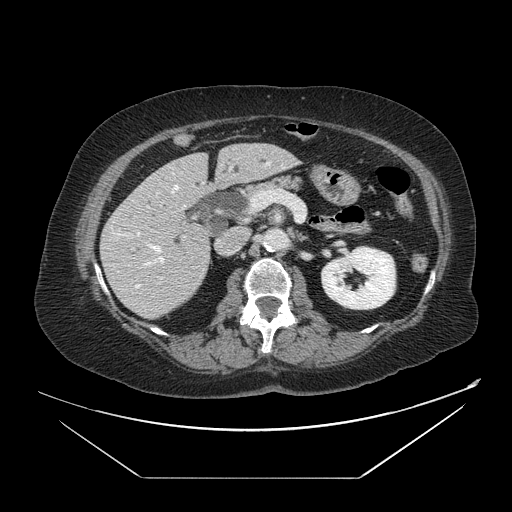
CT | 512x512

The pancreas is located at {"x1": 263, "y1": 177, "x2": 300, "y2": 188}.